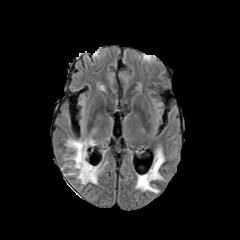
FLAIR MRI.
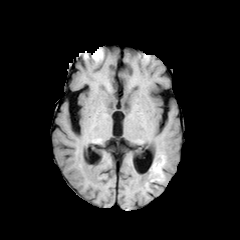
T1-weighted MRI of the same slice.
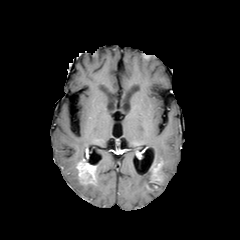
Same slice, post-contrast T1-weighted MR image.
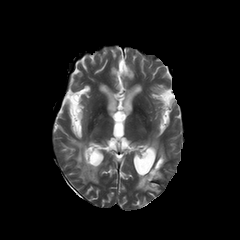
Same slice, T2-weighted MR image.
Brain.
Non-enhancing tumor core: 154, 160, 161, 173.
Enhancing tumor: 76, 158, 95, 177.
Edema: 67, 139, 87, 175; 86, 166, 97, 183; 136, 151, 163, 192.